FLAIR MR image.
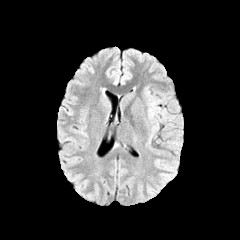
T1-weighted MRI.
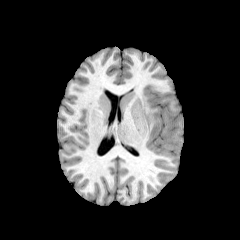
Post-contrast T1-weighted MRI.
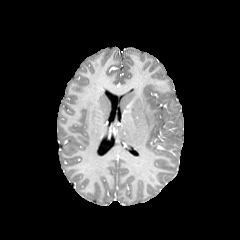
T2-weighted magnetic resonance.
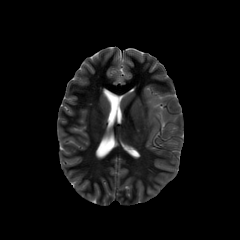
240x240 px, Head
<segmentation>
  <edema>{"x1": 147, "y1": 92, "x2": 166, "y2": 121}</edema>
</segmentation>